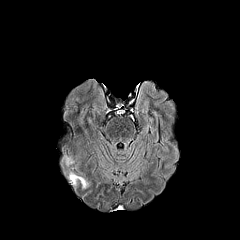
FLAIR MR.
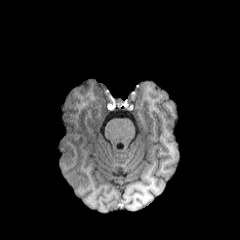
T1-weighted magnetic resonance.
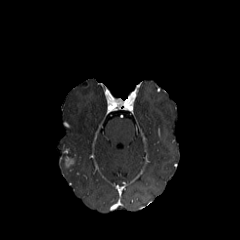
Post-contrast T1-weighted MR.
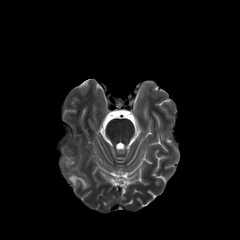
Same slice, T2-weighted MR.
The enhancing tumor lies within (66, 156, 73, 166). The edema is located at (69, 175, 88, 188).